CT image. Slice index 174. 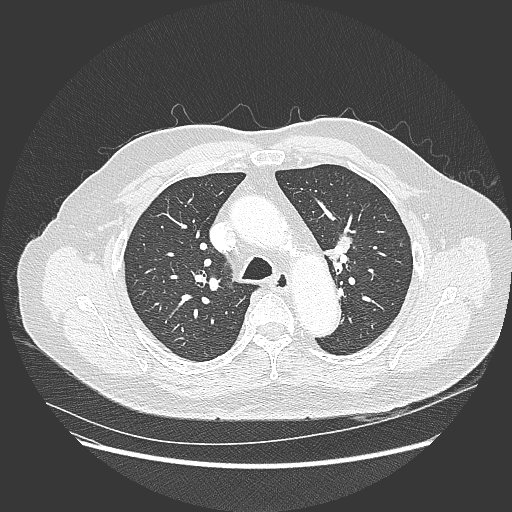

<segmentation>
  <lung_tumor>box=[323, 233, 353, 274]</lung_tumor>
</segmentation>